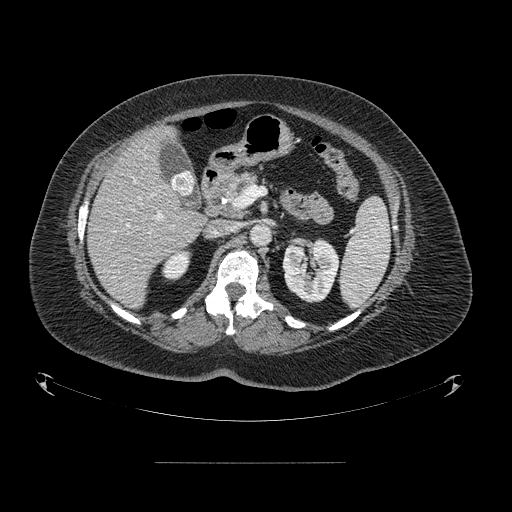
CT scan slice
Annotated regions:
• pancreatic tumor: 221,179,231,196
• pancreas: 216,173,256,201; 223,205,236,215